Brain. Slice 59 of 155.
FLAIR MRI.
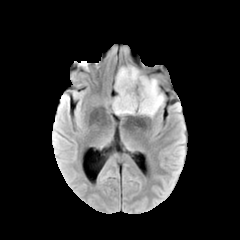
T1-weighted MRI.
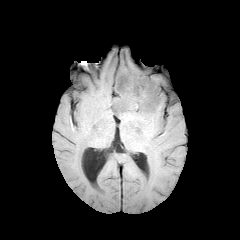
Post-contrast T1-weighted MR.
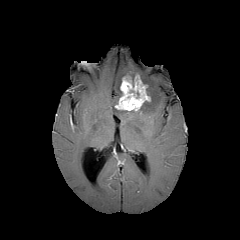
T2-weighted MR image.
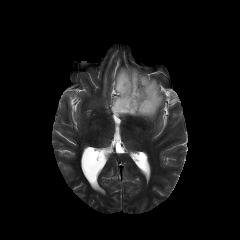
<segmentation>
  <non-enhancing_tumor_core>box=[112, 74, 153, 114]</non-enhancing_tumor_core>
  <edema>box=[116, 66, 138, 83]; box=[140, 74, 164, 118]</edema>
  <enhancing_tumor>box=[114, 74, 150, 111]</enhancing_tumor>
</segmentation>